CT slice, Slice index 25
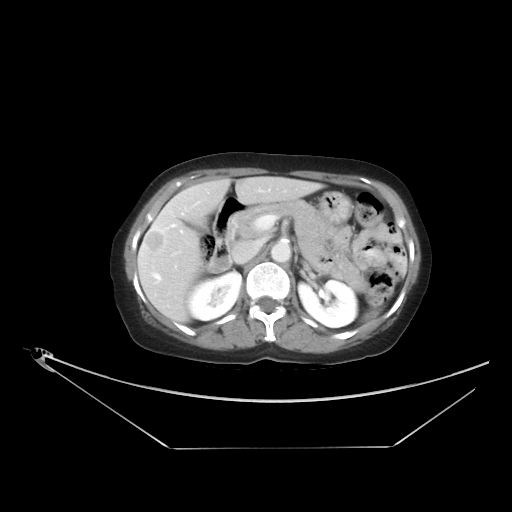
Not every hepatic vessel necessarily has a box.
Liver tumor at (143, 230, 165, 252).